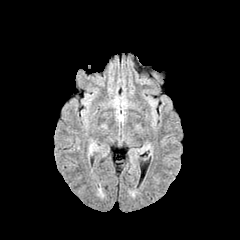
FLAIR MR.
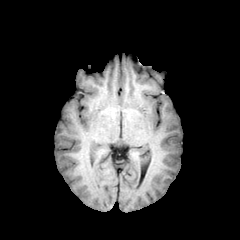
Same slice, T1-weighted magnetic resonance.
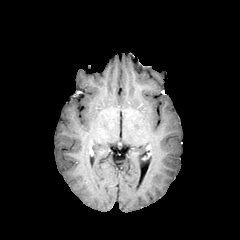
Post-contrast T1-weighted MRI.
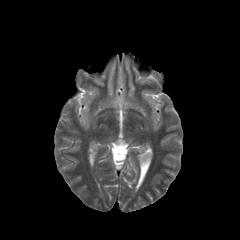
Same slice, T2-weighted magnetic resonance.
Head
The edema is located at [111, 96, 126, 108].